Head
FLAIR MR.
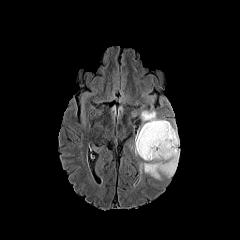
T1-weighted magnetic resonance.
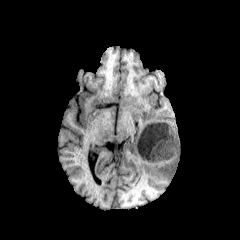
Post-contrast T1-weighted MR.
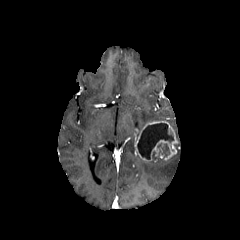
T2-weighted magnetic resonance.
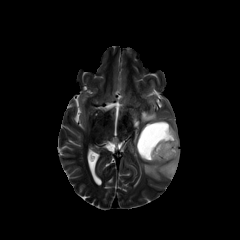
2 edema regions are bounded by (139, 98, 166, 131), (137, 119, 179, 183). The enhancing tumor is at (135, 121, 178, 161). 2 non-enhancing tumor core regions appear at (162, 145, 169, 156), (138, 123, 174, 159).